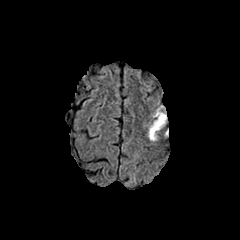
FLAIR MR image.
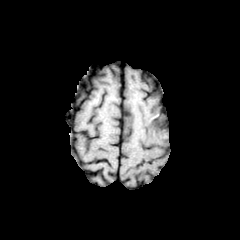
T1-weighted MRI of the same slice.
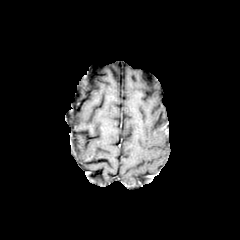
Post-contrast T1-weighted MR image.
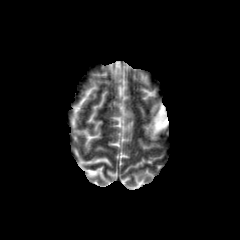
T2-weighted MR of the same slice.
The non-enhancing tumor core is located at x1=156 y1=116 x2=166 y2=128. The edema is bounded by x1=145 y1=106 x2=166 y2=141.